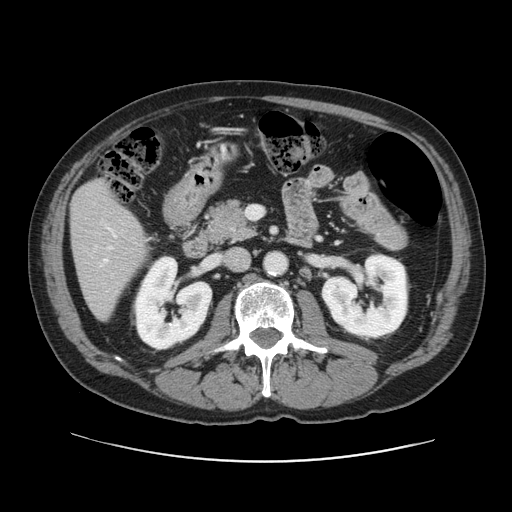
CT image
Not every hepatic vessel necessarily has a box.
4 hepatic vessel regions are located at x1=107 y1=247 x2=111 y2=249, x1=103 y1=259 x2=107 y2=262, x1=100 y1=264 x2=102 y2=265, x1=107 y1=227 x2=115 y2=236.